Head
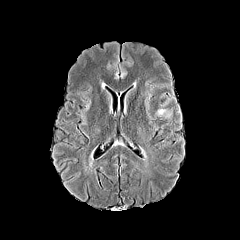
FLAIR MRI.
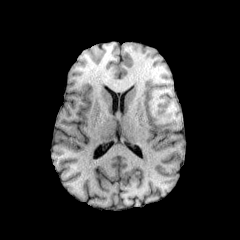
T1-weighted MR image.
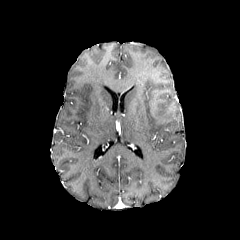
Post-contrast T1-weighted MR.
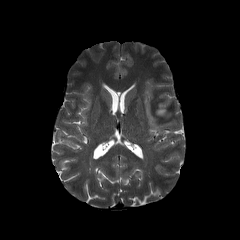
T2-weighted MR image.
{"edema": ["(x1=155, y1=108, x2=172, y2=119)"]}